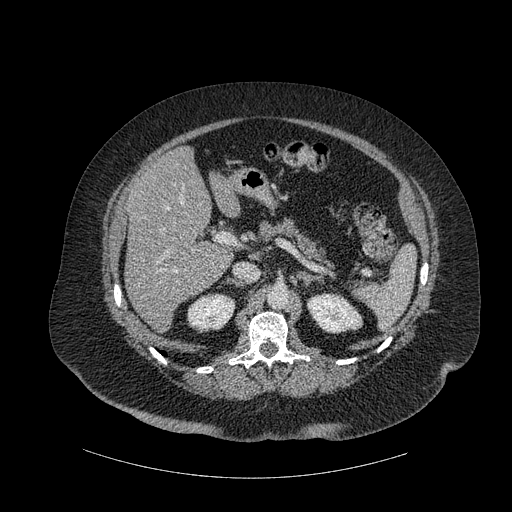
CT image

2 liver regions are located at region(209, 172, 239, 216); region(125, 145, 233, 332). 7 bone regions are located at region(336, 358, 355, 364); region(150, 347, 166, 364); region(377, 337, 391, 352); region(114, 285, 120, 305); region(420, 264, 427, 284); region(229, 312, 309, 367); region(197, 367, 213, 372). 2 kidney regions are located at region(307, 294, 361, 332); region(188, 295, 234, 329).